Slice index 357. Abdomen. Image width 380 mm. CT scan slice. 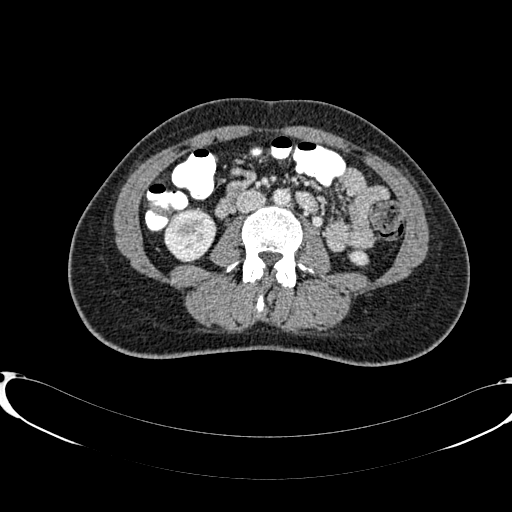
Kidney: bbox(165, 212, 214, 260).